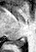

MRI
{
  "posterior_hippocampus": [
    "[13, 37, 26, 46]"
  ]
}